Image size 320x320; Cardiac; Magnetic resonance
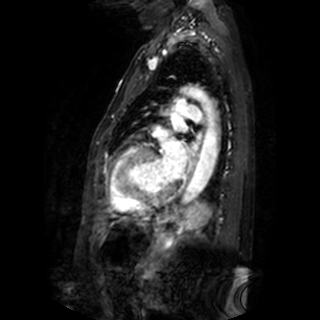 Left atrium: bounding box region(172, 114, 183, 129); region(160, 140, 187, 181).